CT slice, 512x512 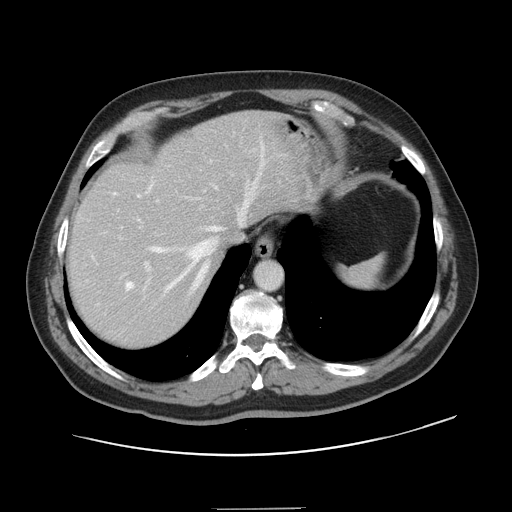
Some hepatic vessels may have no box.
<segmentation>
  <hepatic_vessel>bbox=[137, 195, 139, 196]; bbox=[262, 144, 263, 150]; bbox=[194, 262, 207, 286]; bbox=[126, 282, 132, 290]; bbox=[238, 193, 248, 224]; bbox=[148, 185, 151, 190]; bbox=[164, 277, 180, 292]; bbox=[193, 238, 217, 261]; bbox=[147, 279, 148, 282]; bbox=[215, 186, 217, 188]; bbox=[155, 247, 165, 251]; bbox=[213, 226, 221, 230]; bbox=[145, 262, 150, 270]</hepatic_vessel>
</segmentation>